Slice 256/432. CT scan slice. 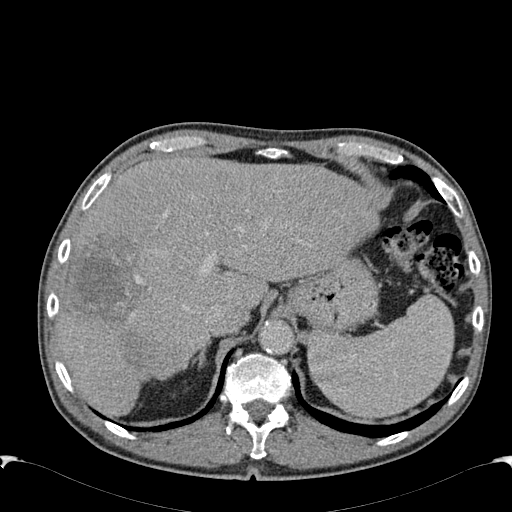 focal_liver_lesion:
  - [x1=120, y1=332, x2=161, y2=368]
  - [x1=66, y1=236, x2=141, y2=326]
liver:
  - [x1=57, y1=157, x2=379, y2=415]